Slice index 99.
FLAIR MRI.
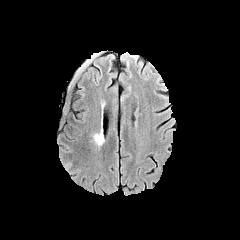
T1-weighted MR image.
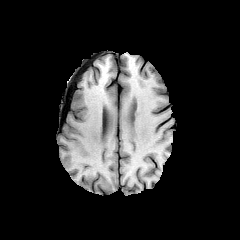
Post-contrast T1-weighted MR image.
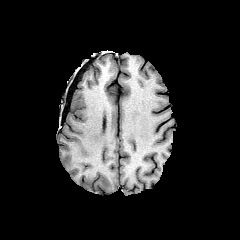
T2-weighted MR.
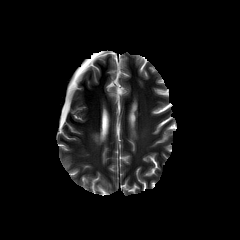
The edema lies within 91, 130, 104, 146.